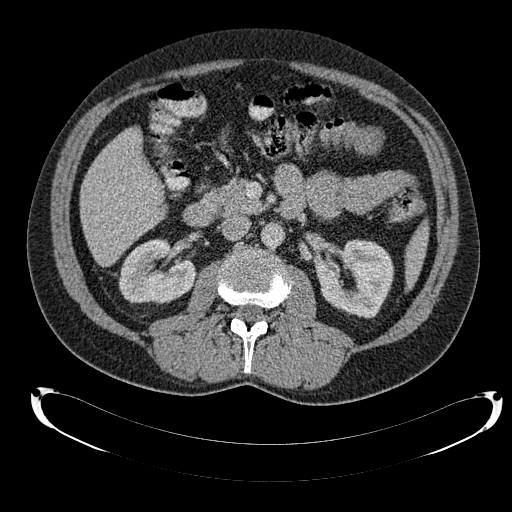

Computed tomography, 512x512 px
<segmentation>
  <liver><box>79,128,163,266</box></liver>
  <kidney><box>316,240,392,317</box>, <box>119,240,195,302</box></kidney>
</segmentation>